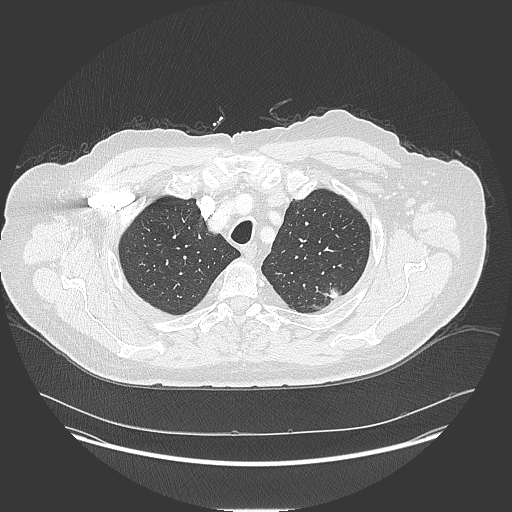
Chest. CT scan slice.
Segmented structures:
• lung tumor: (x1=323, y1=286, x2=342, y2=301)